CT image

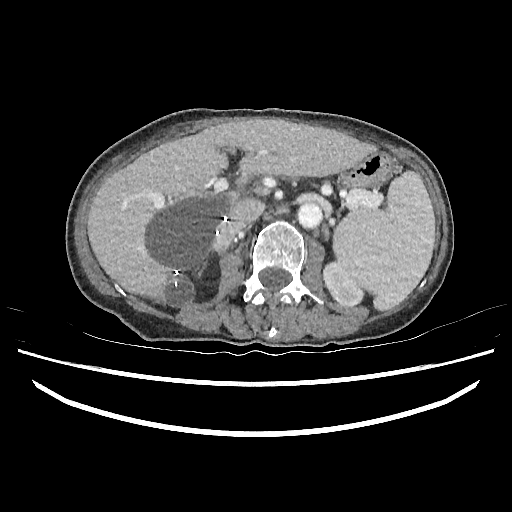

kidney:
  - [x1=323, y1=263, x2=363, y2=305]
liver:
  - [x1=88, y1=120, x2=374, y2=306]
focal_liver_lesion:
  - [x1=166, y1=274, x2=195, y2=304]
  - [x1=145, y1=198, x2=225, y2=276]